MR; Slice index 22
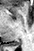

posterior hippocampus: 11 39 21 45